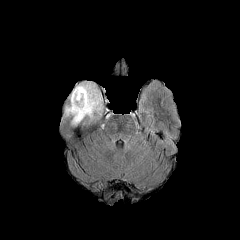
FLAIR MRI.
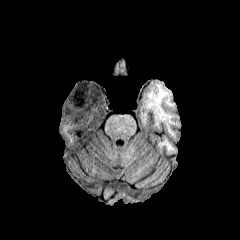
T1-weighted MRI.
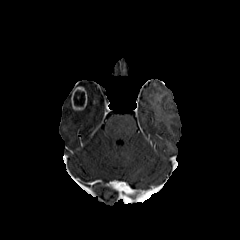
Post-contrast T1-weighted MR image of the same slice.
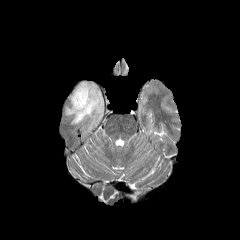
Same slice, T2-weighted magnetic resonance.
Segmented structures:
* edema: box(61, 81, 103, 128)
* non-enhancing tumor core: box(73, 91, 84, 107)
* enhancing tumor: box(70, 86, 87, 110)